Abdomen. CT slice. Image size 512x512. Slice index 64.
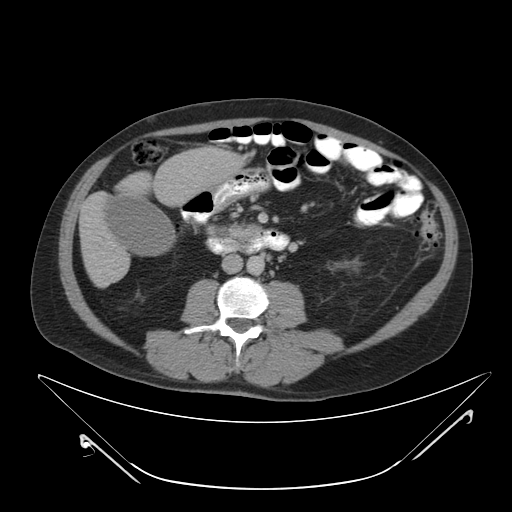

Pancreas: bounding box (208, 224, 260, 248).